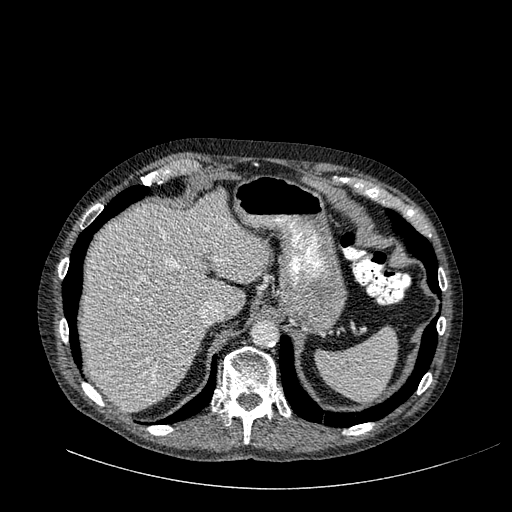
512x512. Liver. CT. Liver: bounding box box(80, 190, 267, 410).